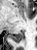 Magnetic resonance

{
  "posterior_hippocampus": [
    "rect(10, 31, 22, 42)"
  ]
}